CT scan slice. 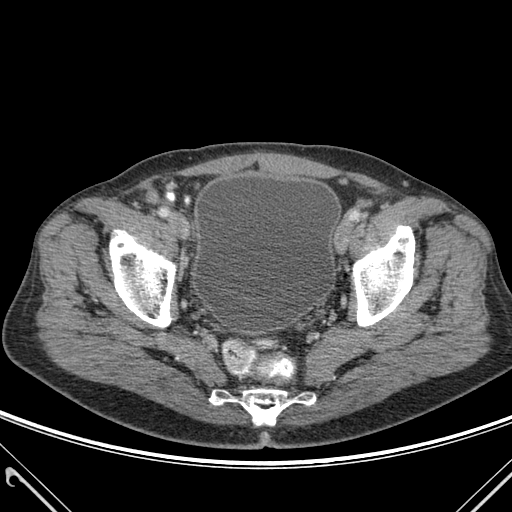
4 bone regions appear at (left=241, top=389, right=315, bottom=424), (left=353, top=225, right=414, bottom=326), (left=110, top=230, right=175, bottom=327), (left=209, top=390, right=235, bottom=404). The urinary bladder is at (left=195, top=177, right=338, bottom=323).